Slice 95 of 155
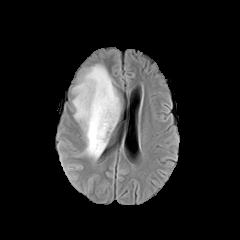
FLAIR MRI.
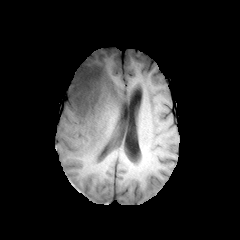
T1-weighted MR of the same slice.
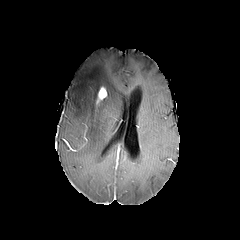
Post-contrast T1-weighted MRI.
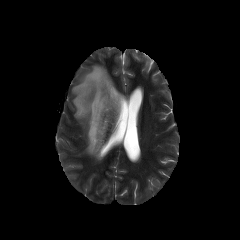
Same slice, T2-weighted MRI.
Segmented structures:
• non-enhancing tumor core: (left=93, top=71, right=101, bottom=81), (left=94, top=86, right=105, bottom=104)
• edema: (left=72, top=64, right=121, bottom=159)
• enhancing tumor: (left=97, top=87, right=106, bottom=102)